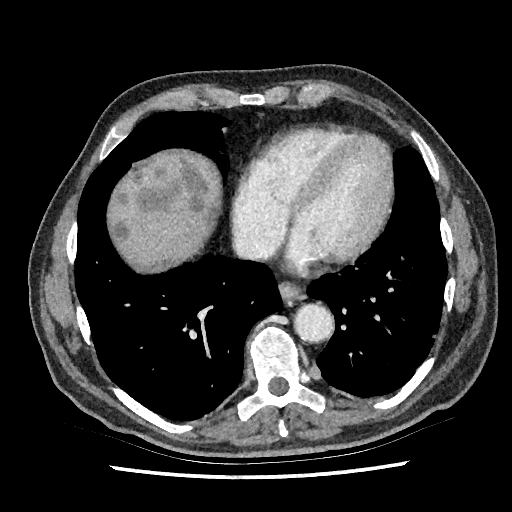 Abdomen | CT scan slice | Image size 512x512
Liver = <box>109,150,218,264</box>.
Hepatic lesion = <box>205,202,217,236</box>, <box>135,157,209,215</box>, <box>129,156,155,183</box>, <box>155,167,166,176</box>, <box>116,191,129,206</box>, <box>133,258,179,268</box>, <box>113,223,128,240</box>.